CT scan slice. Field of view 450 mm wide, 2.50 mm slice spacing.
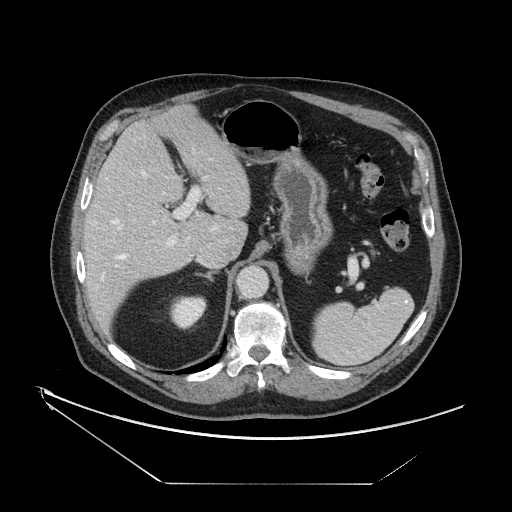
pancreas:
  - 369 245 379 258